Slice 293/427. CT.
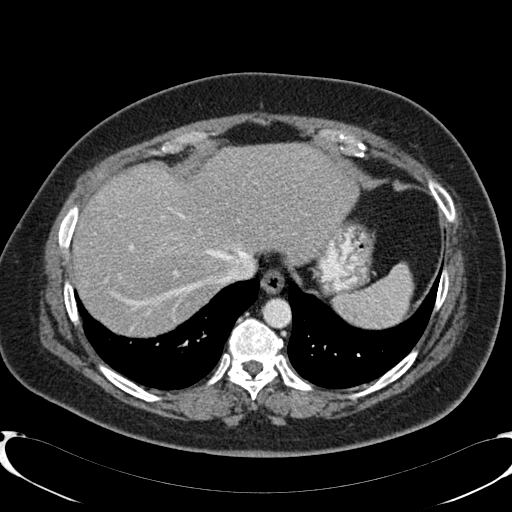 Segmented structures:
- liver lesion: x1=168 y1=239 x2=179 y2=248
- liver: x1=74 y1=144 x2=358 y2=335